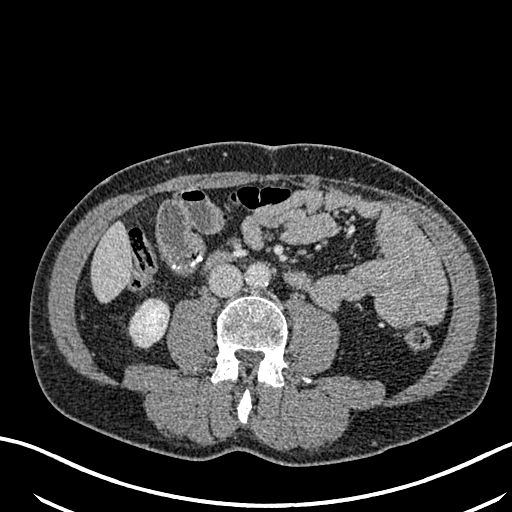 Image size 512x512; Computed tomography
kidney:
  - box(130, 300, 168, 346)
liver:
  - box(93, 222, 129, 302)